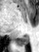

Hippocampus; MR image

Posterior hippocampus — x1=16, y1=36, x2=29, y2=45.